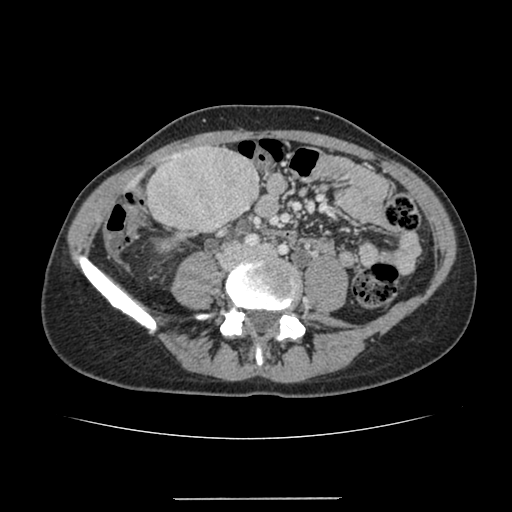
CT slice
The liver lesion appears at {"x1": 147, "y1": 146, "x2": 259, "y2": 233}. The liver is located at {"x1": 124, "y1": 171, "x2": 144, "y2": 190}.